Liver; CT scan slice
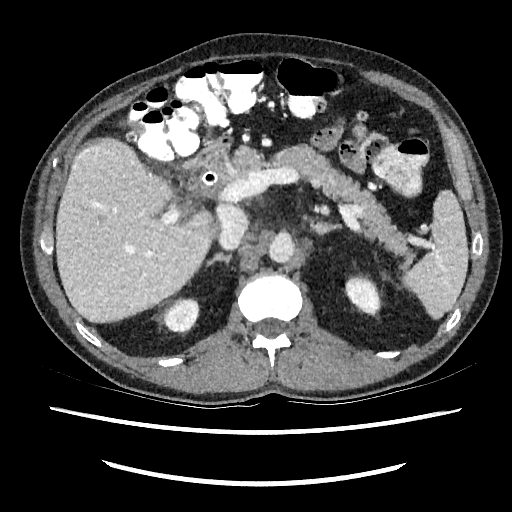

{
  "kidney": [
    "x1=165, y1=300, x2=197, y2=330",
    "x1=347, y1=280, x2=378, y2=312"
  ],
  "liver": [
    "x1=56, y1=139, x2=215, y2=321"
  ],
  "liver_lesion": [
    "x1=96, y1=215, x2=105, y2=222",
    "x1=209, y1=221, x2=216, y2=233"
  ]
}